Head, Slice index 101
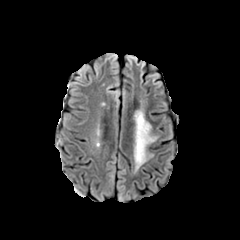
FLAIR MR.
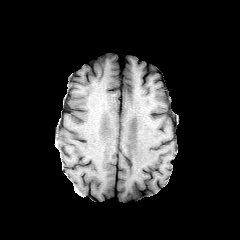
T1-weighted MR.
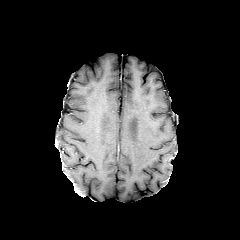
Post-contrast T1-weighted MRI of the same slice.
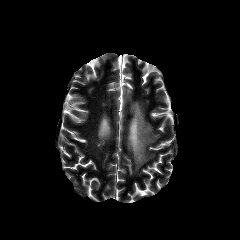
T2-weighted MR of the same slice.
Edema = [x1=132, y1=109, x2=157, y2=171].